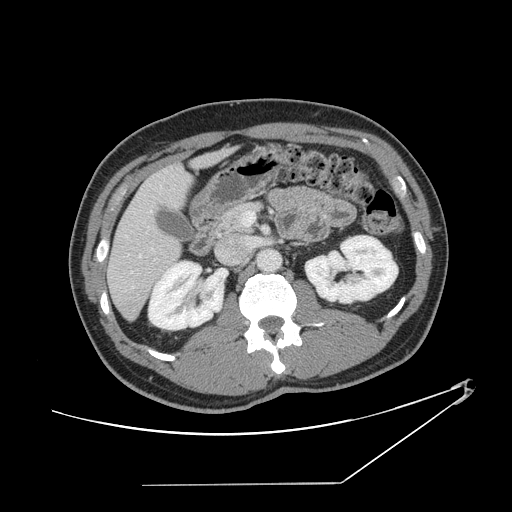

Abdomen. 512x512. CT.

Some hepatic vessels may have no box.
The hepatic vessel is bounded by [151, 248, 153, 250].